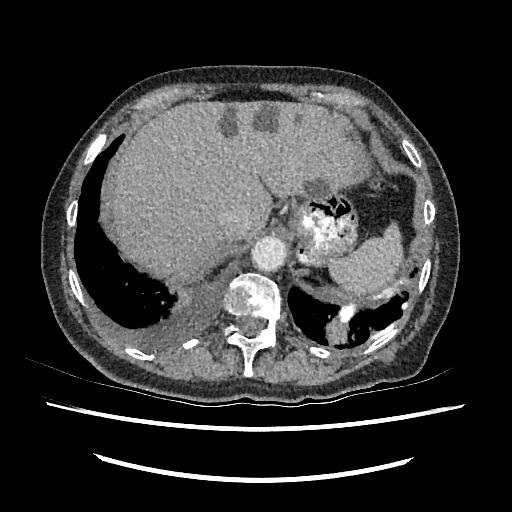

Computed tomography. The liver is at [111,102,360,276]. 3 liver lesion regions are located at [253,105,278,131], [303,178,328,196], [221,107,237,137].